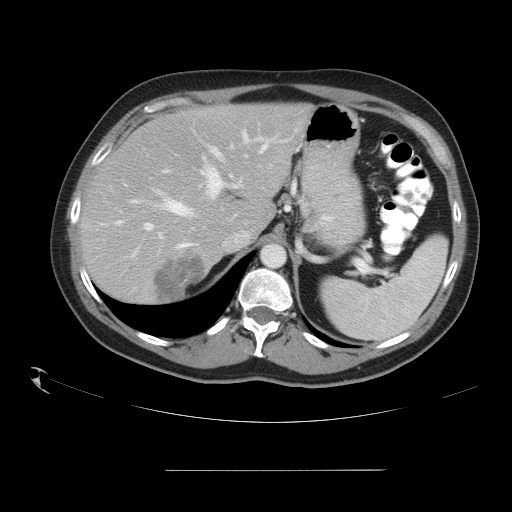 512x512. Abdomen. CT image.

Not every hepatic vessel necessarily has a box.
* liver tumor: <box>156,258,205,301</box>
* hepatic vessel: <box>242,131,248,143</box>, <box>230,174,232,176</box>, <box>158,232,161,237</box>, <box>201,166,236,198</box>, <box>161,199,191,214</box>, <box>231,144,233,148</box>, <box>257,138,268,153</box>, <box>209,146,220,157</box>, <box>145,223,152,229</box>, <box>157,191,158,192</box>, <box>220,159,223,161</box>